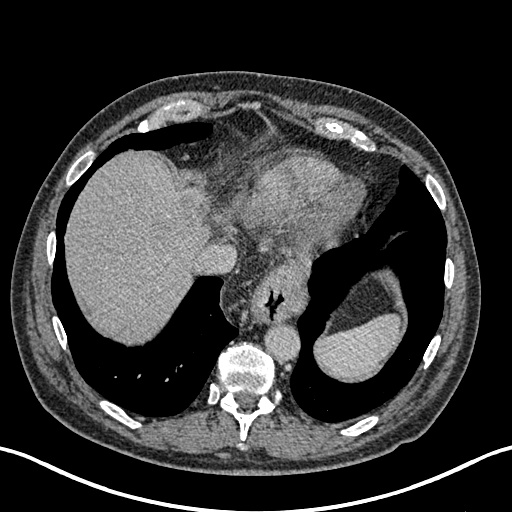

CT scan slice

2 liver regions appear at (215, 214, 224, 223), (66, 151, 210, 341). The hepatic lesion is at (177, 190, 208, 232).